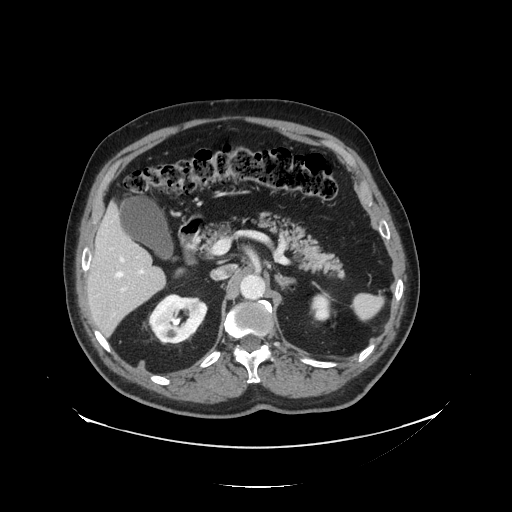

Image size 512x512 | Abdomen | CT scan slice
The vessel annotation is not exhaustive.
* hepatic vessel: (121, 258, 123, 261), (121, 288, 124, 291), (139, 270, 143, 273), (116, 272, 123, 277), (157, 269, 159, 270)